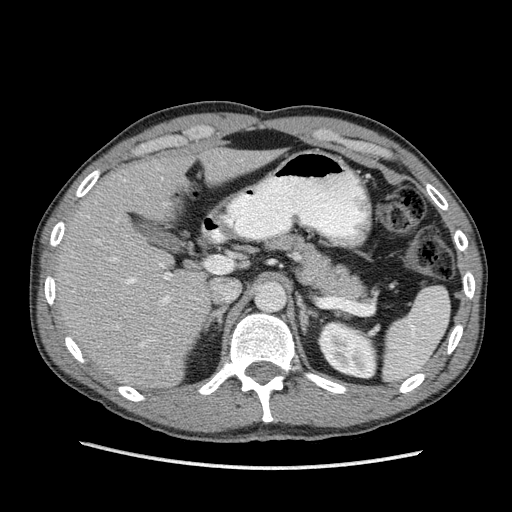 Liver; CT
kidney:
  - bbox(320, 323, 374, 377)
liver:
  - bbox(50, 146, 289, 390)